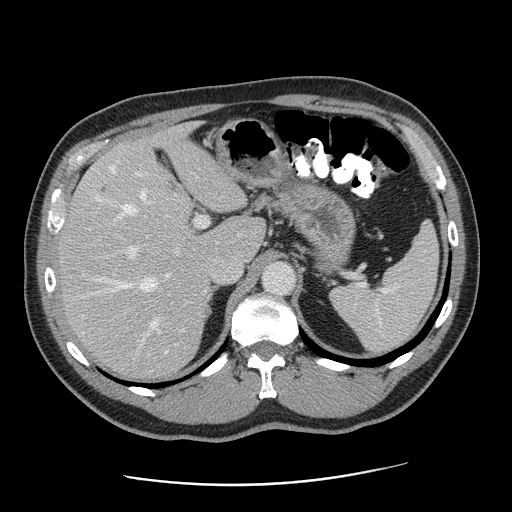

CT image | 512x512
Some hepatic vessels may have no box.
Hepatic vessel: bounding box region(111, 165, 114, 170); region(141, 189, 146, 199); region(151, 321, 160, 332); region(95, 196, 101, 199); region(118, 204, 135, 218); region(129, 246, 138, 257); region(202, 244, 247, 282); region(92, 277, 130, 293); region(149, 201, 151, 202); region(139, 278, 155, 290); region(180, 329, 183, 330); region(174, 248, 179, 253); region(167, 273, 170, 275); region(195, 214, 208, 227).
Liver tumor: bounding box region(99, 184, 108, 195); region(164, 176, 180, 195).